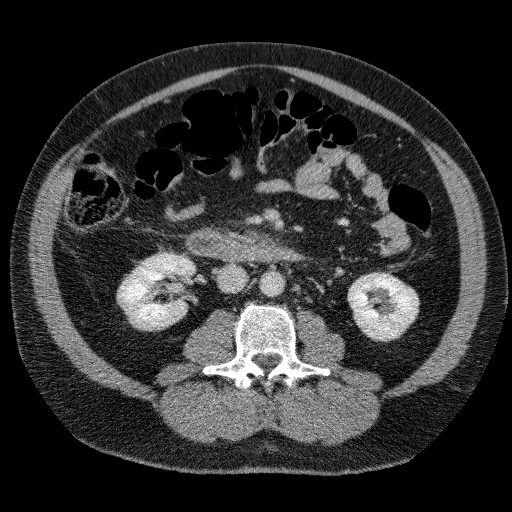 Abdomen, Computed tomography, 512x512 px
2 kidney regions appear at 118, 254, 194, 327; 349, 273, 417, 339.